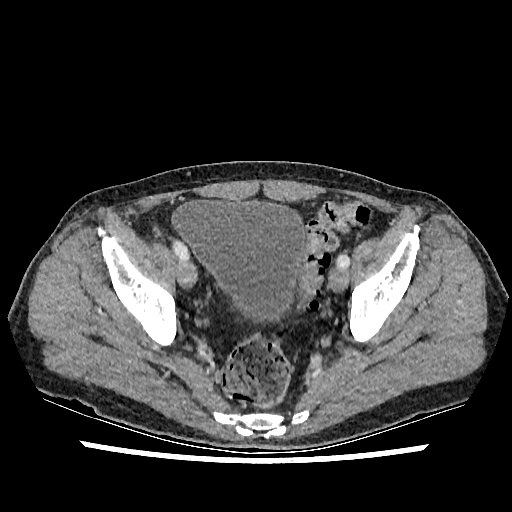
Pelvis. CT slice. The urinary bladder is bounded by region(178, 199, 308, 324).